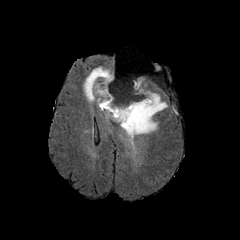
FLAIR MR image.
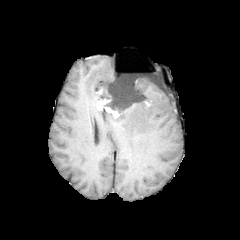
T1-weighted MRI of the same slice.
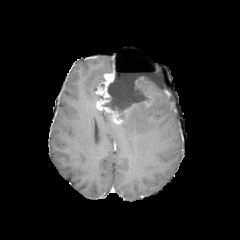
Same slice, post-contrast T1-weighted MRI.
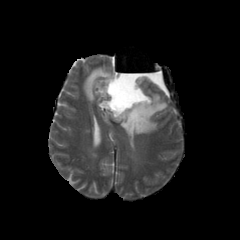
T2-weighted MR.
240x240
The non-enhancing tumor core is at 104:80:149:119. 2 edema regions are bounded by 120:78:168:147, 84:66:110:103. The enhancing tumor lies within 95:71:122:122.